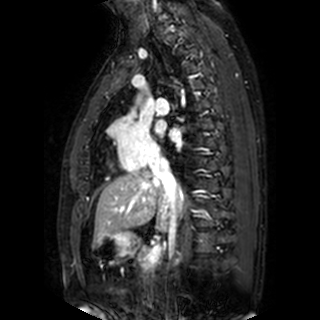

Heart; MR image
Left atrium — bbox(171, 131, 181, 142); bbox(154, 120, 165, 135).